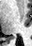 MR image

Annotated regions:
• posterior hippocampus: (left=10, top=37, right=14, bottom=38)